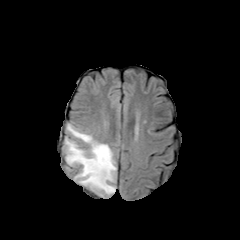
FLAIR MR.
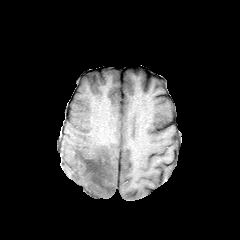
T1-weighted MR image.
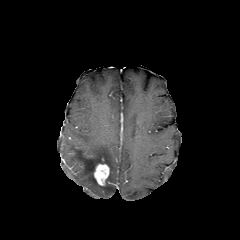
Post-contrast T1-weighted MR image of the same slice.
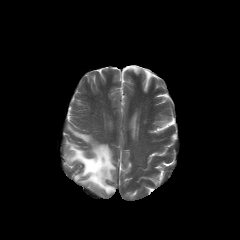
T2-weighted magnetic resonance.
Non-enhancing tumor core — <box>100,179,113,191</box>, <box>85,156,111,183</box>.
Enhancing tumor — <box>93,164,109,185</box>.
Edema — <box>64,122,116,197</box>.